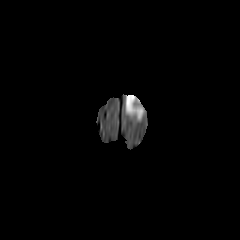
FLAIR MR.
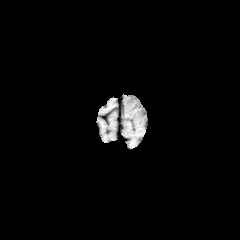
Same slice, T1-weighted MR image.
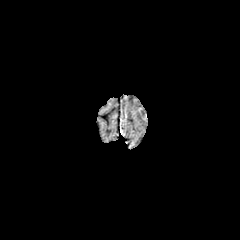
Same slice, post-contrast T1-weighted MR.
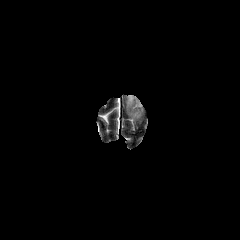
T2-weighted magnetic resonance.
240x240; Head
• edema: 125, 95, 143, 121